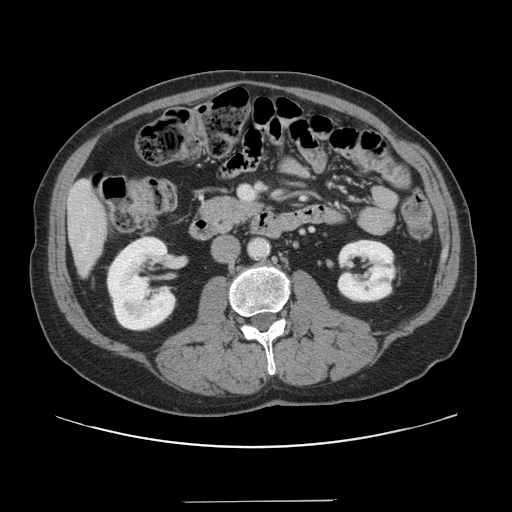 Liver; CT image; 512x512
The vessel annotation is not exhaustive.
The hepatic vessel appears at 240 186 252 198.